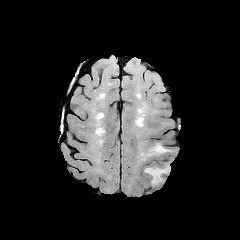
FLAIR magnetic resonance.
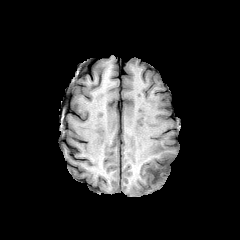
T1-weighted magnetic resonance.
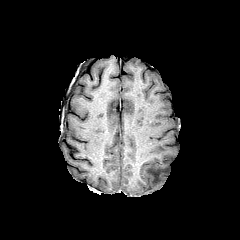
Same slice, post-contrast T1-weighted MR.
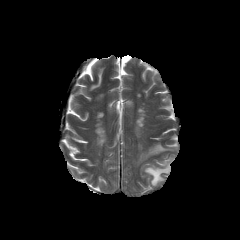
Same slice, T2-weighted MRI.
Edema — <bbox>145, 166, 170, 184</bbox>, <bbox>149, 144, 170, 153</bbox>.